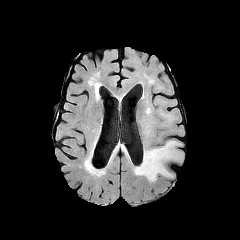
FLAIR magnetic resonance.
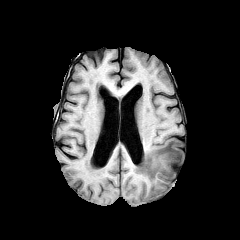
Same slice, T1-weighted MRI.
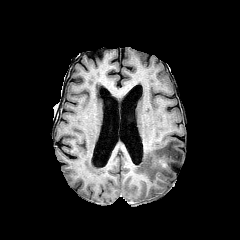
Post-contrast T1-weighted MR.
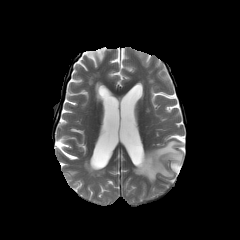
T2-weighted magnetic resonance.
Head
Edema: bounding box rect(133, 141, 181, 181).
Enhancing tumor: bounding box rect(157, 159, 167, 167).